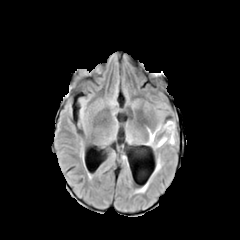
FLAIR MR.
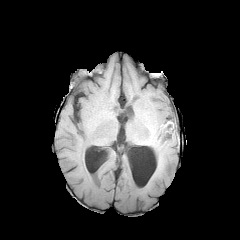
Same slice, T1-weighted MRI.
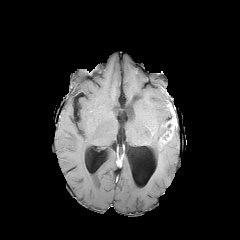
Post-contrast T1-weighted magnetic resonance.
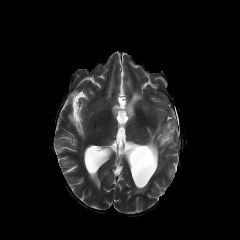
T2-weighted MRI.
240x240
edema: 135:186:147:192, 148:125:166:150 | enhancing tumor: 160:131:171:145